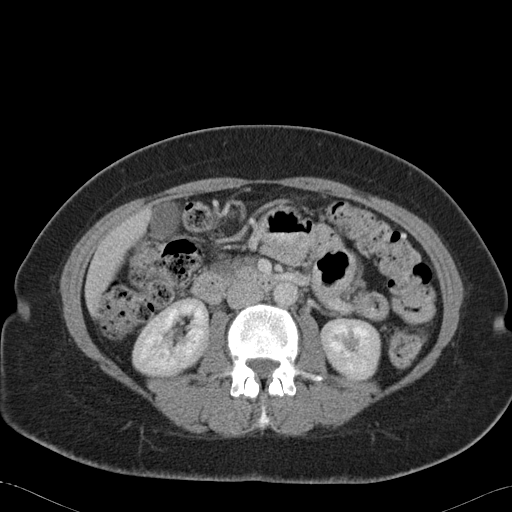

CT image; Image size 512x512; Abdomen

pancreas: 214 257 255 274